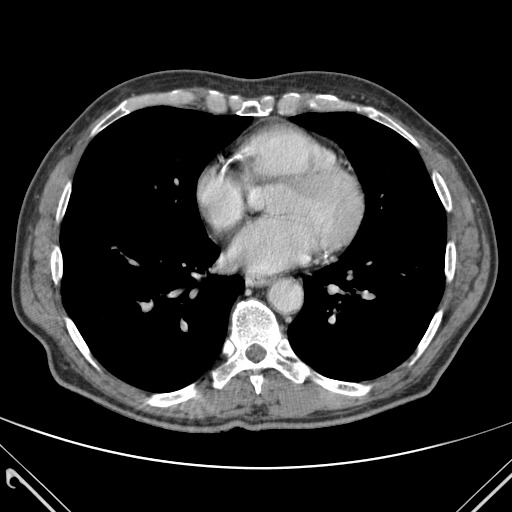
CT image | Thorax
bone: {"x1": 93, "y1": 101, "x2": 130, "y2": 131}, {"x1": 51, "y1": 242, "x2": 62, "y2": 285}, {"x1": 317, "y1": 95, "x2": 341, "y2": 104}, {"x1": 57, "y1": 183, "x2": 70, "y2": 225}, {"x1": 445, "y1": 243, "x2": 455, "y2": 279}, {"x1": 433, "y1": 174, "x2": 451, "y2": 210}, {"x1": 418, "y1": 311, "x2": 441, "y2": 355}, {"x1": 363, "y1": 108, "x2": 417, "y2": 144}, {"x1": 315, "y1": 375, "x2": 369, "y2": 395}, {"x1": 148, "y1": 385, "x2": 195, "y2": 406}, {"x1": 213, "y1": 300, "x2": 309, "y2": 393}, {"x1": 234, "y1": 101, "x2": 273, "y2": 115}, {"x1": 66, "y1": 319, "x2": 95, "y2": 365} | lung: {"x1": 288, "y1": 112, "x2": 446, "y2": 381}, {"x1": 60, "y1": 106, "x2": 251, "y2": 392}